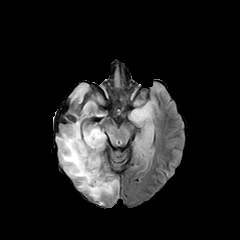
FLAIR MR.
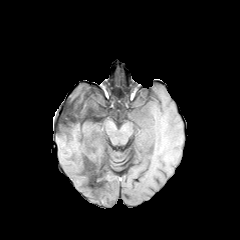
T1-weighted MR.
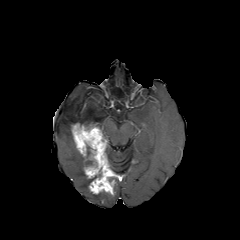
Post-contrast T1-weighted MRI.
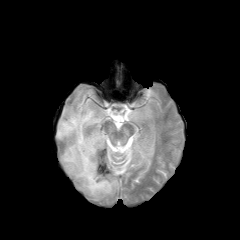
Same slice, T2-weighted magnetic resonance.
240x240 px
Enhancing tumor: bounding box 72,124,115,193.
Non-enhancing tumor core: bounding box 83,157,93,166; 74,118,85,126; 103,151,121,181.
Edema: bounding box 129,101,151,123; 56,91,109,200; 135,140,148,153.